Slice 73 of 155, Head
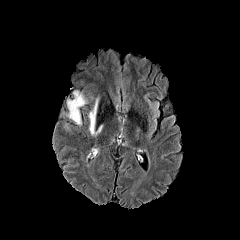
FLAIR MR.
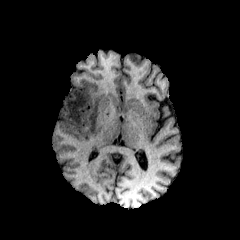
T1-weighted MR.
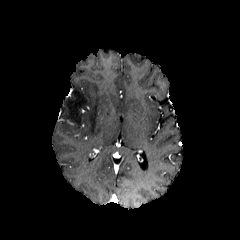
Post-contrast T1-weighted MRI.
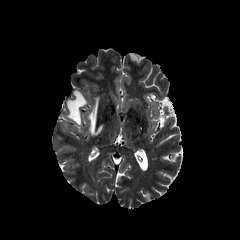
T2-weighted MR image.
{"edema": ["(left=88, top=99, right=102, bottom=136)", "(left=67, top=91, right=85, bottom=124)"]}